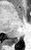

MRI slice
The posterior hippocampus appears at 6:37:18:43.